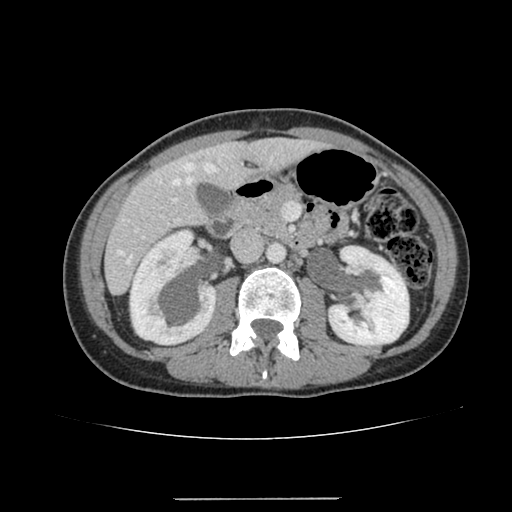

512x512 | Computed tomography

Segmented structures:
• liver: 104 138 330 294
• kidney: 130 231 215 344, 329 246 408 345